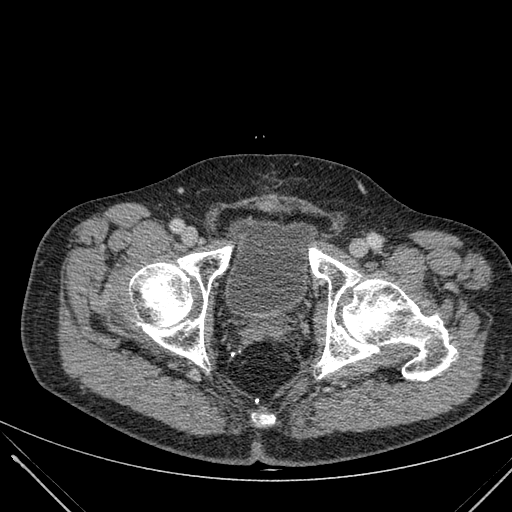 Pelvis; CT image

- urinary bladder: x1=228, y1=219, x2=318, y2=312